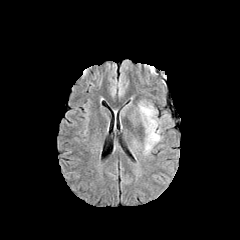
FLAIR MRI.
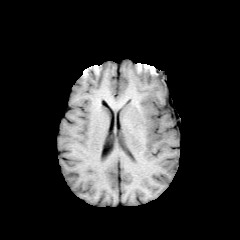
Same slice, T1-weighted magnetic resonance.
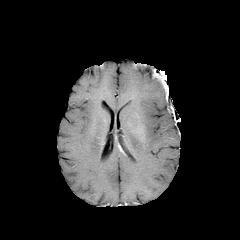
Post-contrast T1-weighted MRI of the same slice.
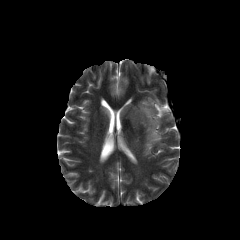
Same slice, T2-weighted MR image.
Brain
edema:
  - 137 101 161 155